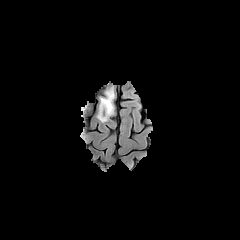
FLAIR MR image.
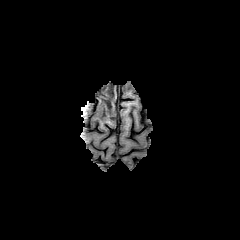
T1-weighted MR image of the same slice.
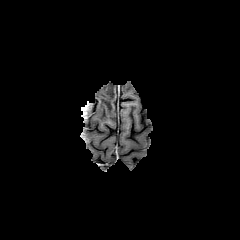
Post-contrast T1-weighted magnetic resonance of the same slice.
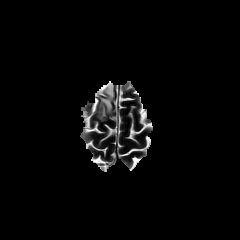
T2-weighted MR.
Brain
Non-enhancing tumor core: bounding box bbox=[100, 98, 113, 115].
Edema: bounding box bbox=[97, 86, 115, 104]; bbox=[82, 102, 91, 114]; bbox=[96, 104, 110, 122].